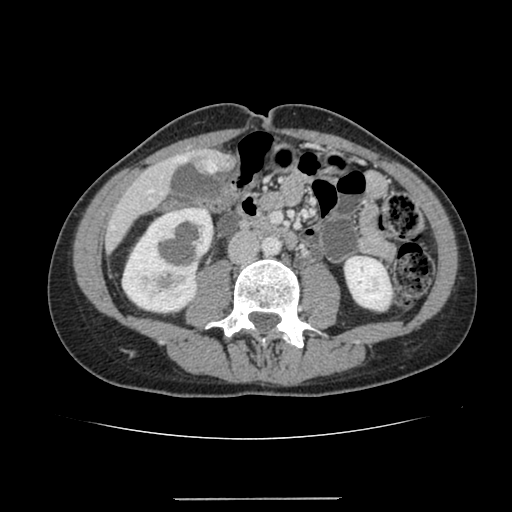

Computed tomography
The liver is located at (x1=105, y1=150, x2=235, y2=252). 2 kidney regions are located at (x1=345, y1=256, x2=391, y2=309), (x1=123, y1=208, x2=212, y2=311).